FLAIR magnetic resonance.
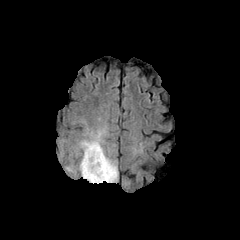
T1-weighted MR image.
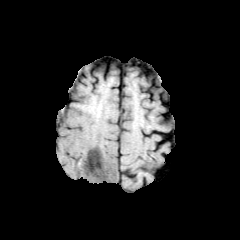
Post-contrast T1-weighted MR.
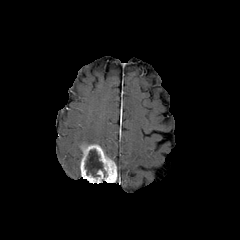
T2-weighted MRI.
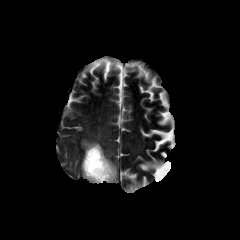
Head
The non-enhancing tumor core appears at x1=85, y1=149, x2=106, y2=177. The enhancing tumor is at x1=80, y1=144, x2=117, y2=183. The edema lies within x1=64, y1=115, x2=118, y2=182.